CT. Abdomen. Image size 512x512. Slice 48/72. 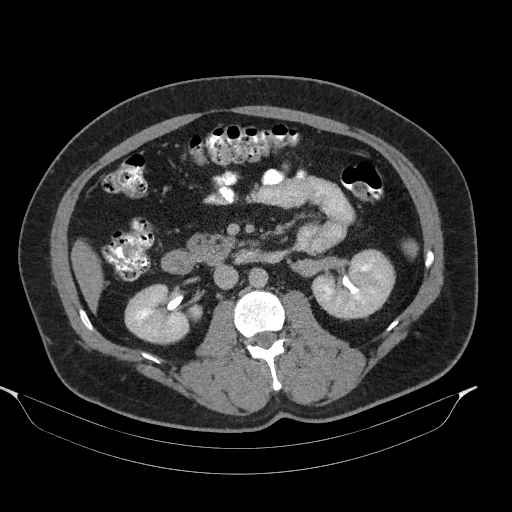
Pancreas: bounding box <bbox>187, 232, 235, 265</bbox>.